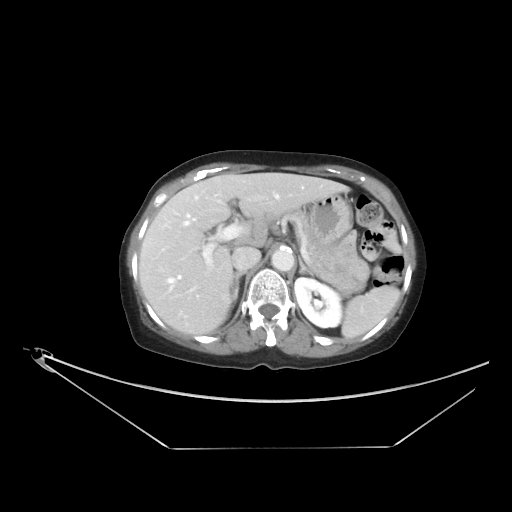
CT slice, 512x512 px, Abdomen
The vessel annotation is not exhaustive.
{
  "hepatic_vessel": [
    "[178,275,180,278]",
    "[202,242,214,274]",
    "[192,285,198,298]",
    "[210,231,219,240]",
    "[272,192,274,196]"
  ]
}